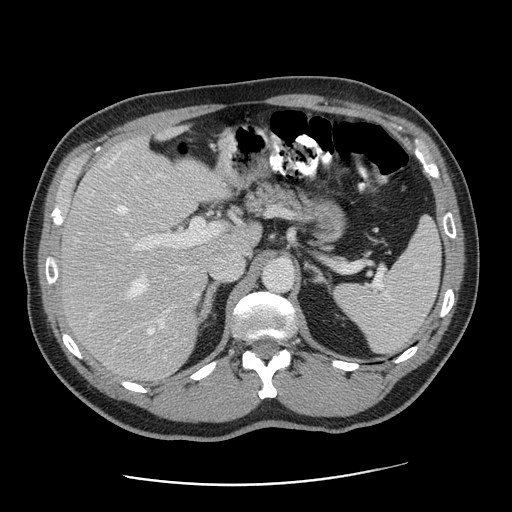
Computed tomography | Liver
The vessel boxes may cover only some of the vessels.
Hepatic vessel: bounding box l=203, t=275, r=203, b=278; l=160, t=311, r=168, b=326; l=165, t=357, r=166, b=358; l=182, t=267, r=191, b=268; l=107, t=164, r=110, b=166; l=202, t=243, r=247, b=279; l=118, t=207, r=126, b=213; l=132, t=218, r=221, b=249; l=128, t=273, r=145, b=296; l=148, t=329, r=152, b=333.